Field of view 240x240 mm, 240x240
FLAIR magnetic resonance.
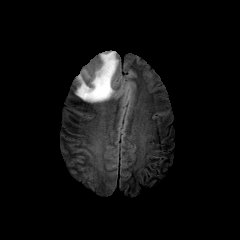
T1-weighted MR image.
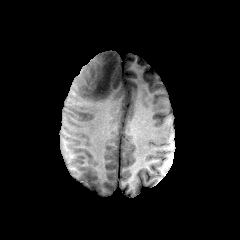
Post-contrast T1-weighted MRI.
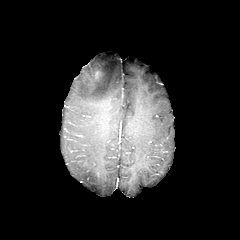
T2-weighted MRI.
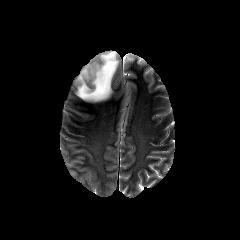
The edema is at 75 51 118 102.